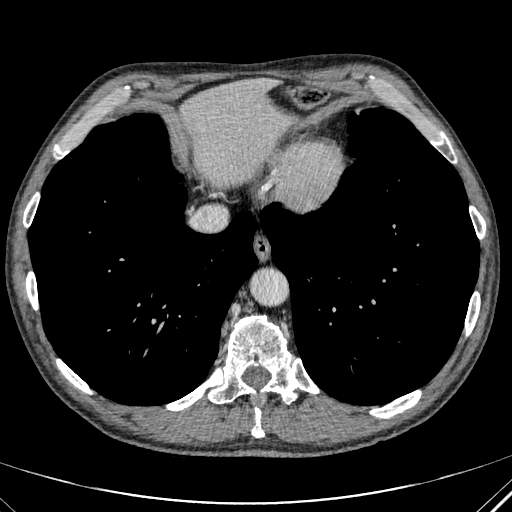
512x512; CT image
The liver lies within 179, 78, 292, 183.